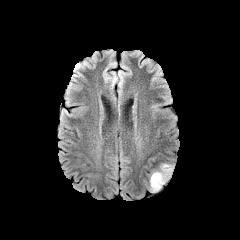
FLAIR MRI.
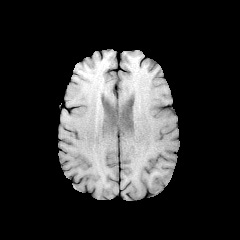
T1-weighted MR.
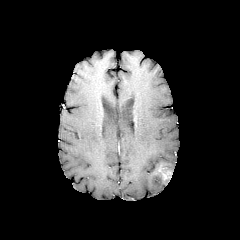
Same slice, post-contrast T1-weighted MR image.
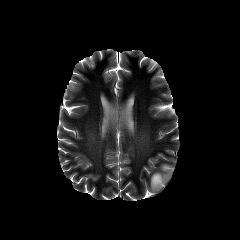
Same slice, T2-weighted MR.
<segmentation>
  <edema>box(149, 163, 174, 192)</edema>
</segmentation>